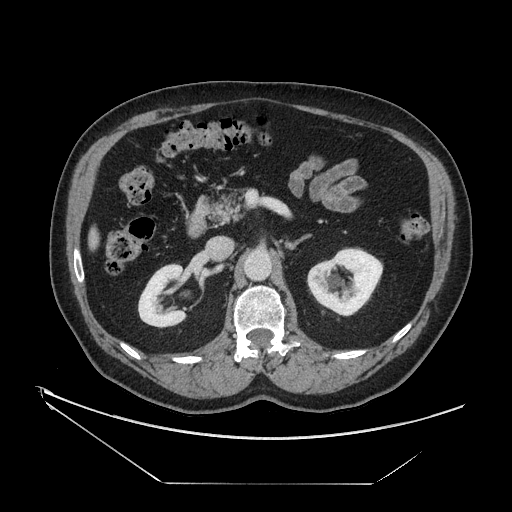 CT

Annotated regions:
• pancreas: (210, 188, 245, 224)